CT 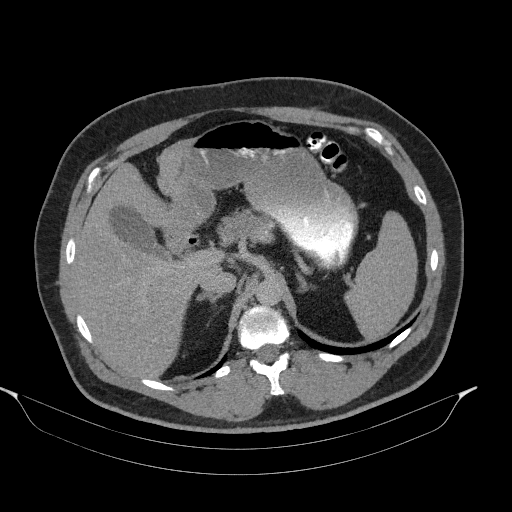

pancreas:
  - left=218, top=209, right=273, bottom=244